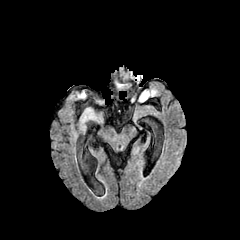
FLAIR magnetic resonance.
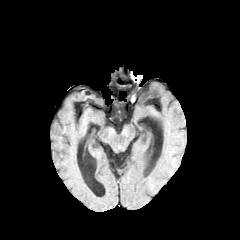
T1-weighted MR.
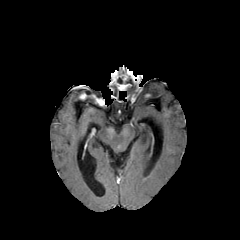
Same slice, post-contrast T1-weighted MRI.
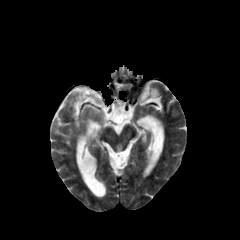
T2-weighted MRI.
240x240 px.
{
  "edema": [
    "[x1=139, y1=89, x2=157, y2=101]"
  ]
}